FLAIR MRI.
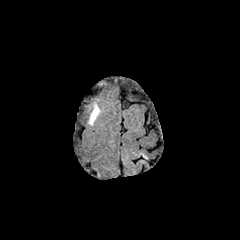
T1-weighted MR.
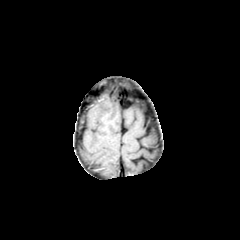
Post-contrast T1-weighted MRI.
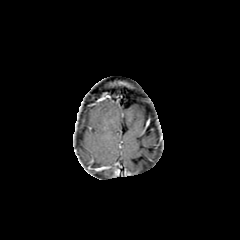
T2-weighted MRI.
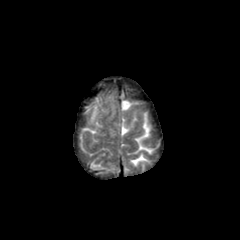
Head
Edema: 91,105,99,121.